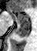

MRI slice. Medial temporal lobe. Annotated regions:
- posterior hippocampus: [x1=13, y1=23, x2=29, y2=37]
- anterior hippocampus: [x1=10, y1=10, x2=29, y2=22]